CT | Slice 80/138

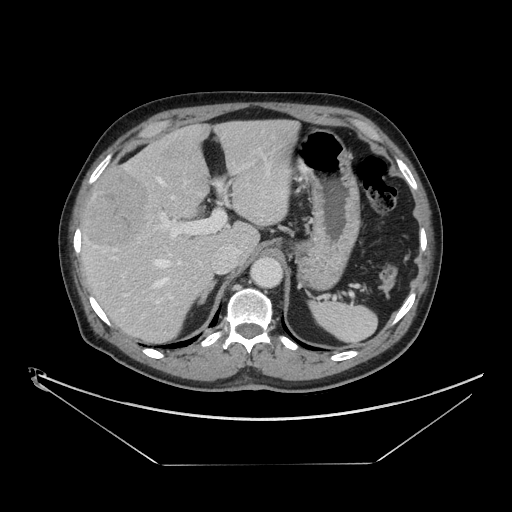
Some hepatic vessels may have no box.
Liver tumor — <box>83,166,150,248</box>.
Hepatic vessel — <box>113,249,115,250</box>, <box>95,245,97,247</box>, <box>161,213,168,226</box>, <box>171,228,177,237</box>, <box>156,277,167,285</box>, <box>178,261,180,263</box>, <box>112,257,114,258</box>, <box>158,178,164,185</box>, <box>156,301,158,302</box>, <box>155,259,169,267</box>, <box>172,196,174,198</box>.